FLAIR MRI.
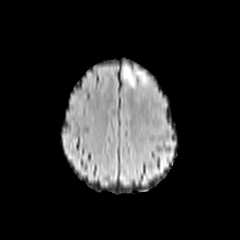
T1-weighted MR image.
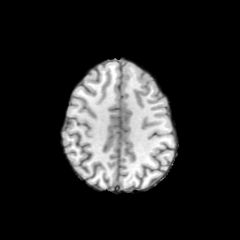
Post-contrast T1-weighted MR image.
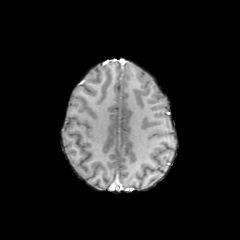
T2-weighted magnetic resonance.
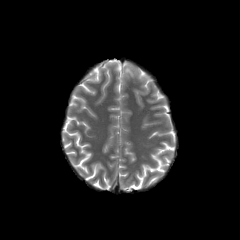
Head
Annotated regions:
* edema: [123, 66, 134, 85]